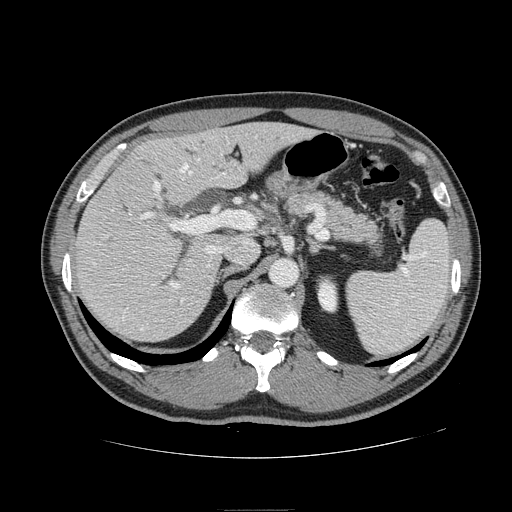

Abdomen | CT scan slice | Image size 512x512

Findings:
- pancreas: (286,191,378,246)